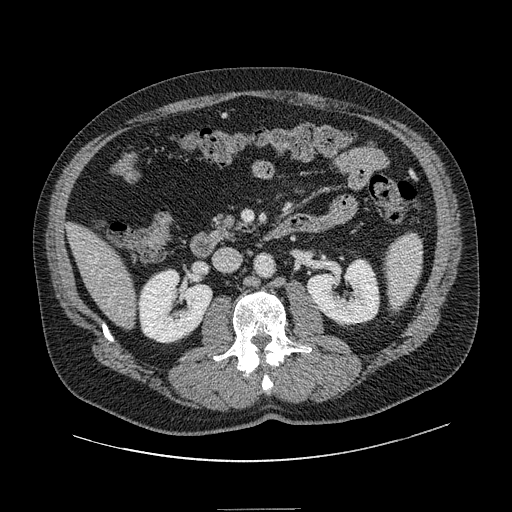
CT | Image size 512x512
- pancreas: left=213, top=215, right=255, bottom=239